Slice index 237; CT image
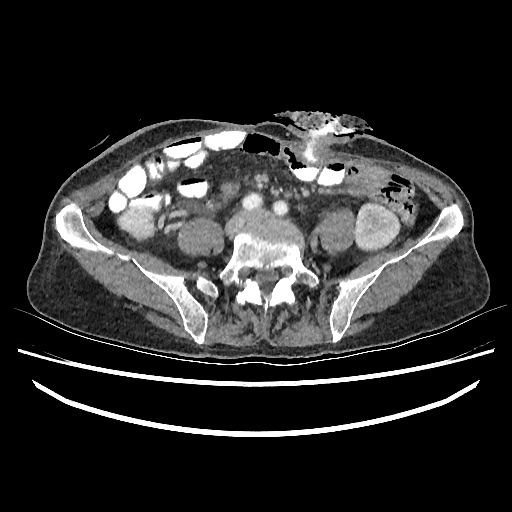 kidney:
  - box=[119, 212, 153, 237]
  - box=[386, 257, 398, 263]
  - box=[354, 204, 399, 248]